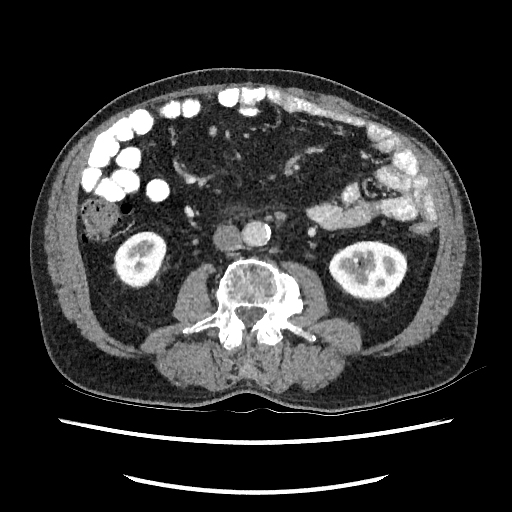 Abdomen, CT
* kidney: 329:241:406:300, 113:232:165:287